Head. Slice index 58.
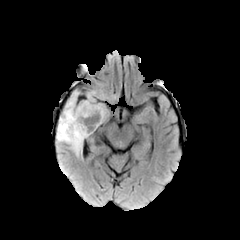
FLAIR magnetic resonance.
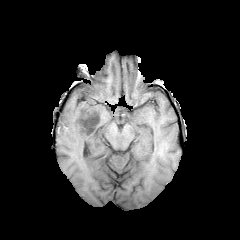
T1-weighted MR image.
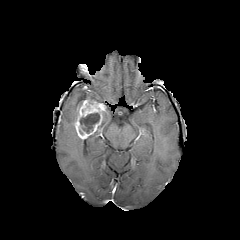
Same slice, post-contrast T1-weighted magnetic resonance.
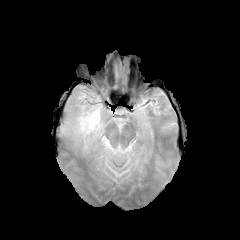
Same slice, T2-weighted MR.
Non-enhancing tumor core = 91, 123, 102, 135; 79, 113, 101, 132.
Enhancing tumor = 74, 100, 104, 139.
Edema = 102, 105, 108, 123; 57, 90, 100, 155.